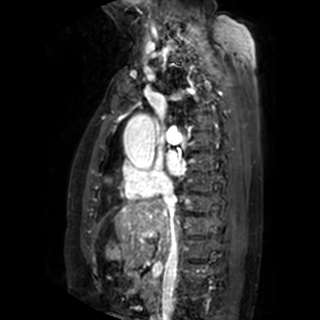 MRI slice

{
  "left_atrium": [
    "rect(167, 152, 185, 174)"
  ]
}